Image width 240 mm, Slice 56 of 155, Image size 240x240
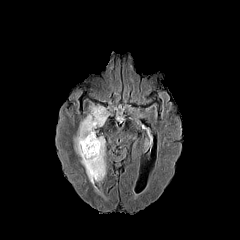
FLAIR MRI.
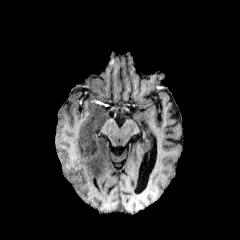
Same slice, T1-weighted MR.
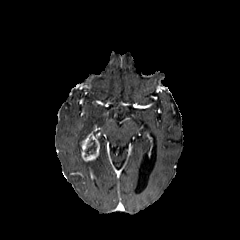
Post-contrast T1-weighted MRI of the same slice.
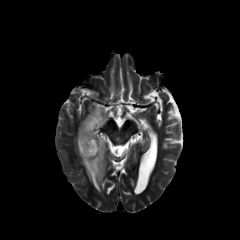
T2-weighted MR.
Enhancing tumor: {"x1": 81, "y1": 132, "x2": 99, "y2": 161}.
Non-enhancing tumor core: {"x1": 84, "y1": 136, "x2": 96, "y2": 157}.
Edema: {"x1": 74, "y1": 103, "x2": 108, "y2": 194}.